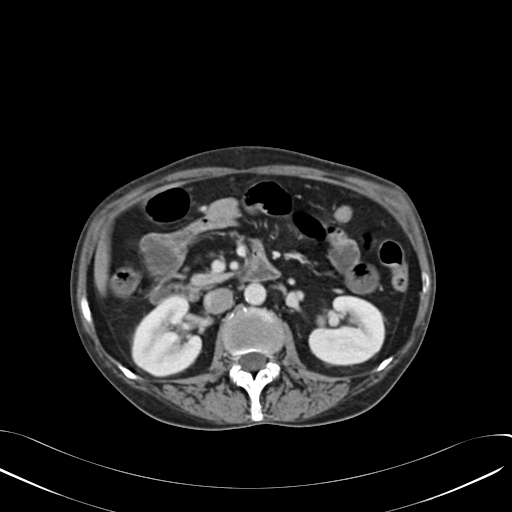
512x512 px, Computed tomography, Abdomen

Segmented structures:
* kidney: (left=133, top=297, right=200, bottom=374), (left=310, top=297, right=383, bottom=363)
* liver: (left=95, top=241, right=107, bottom=292)